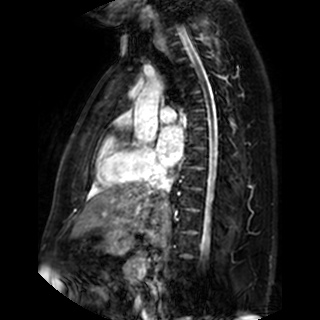

Magnetic resonance; Heart

- left atrium: (left=157, top=125, right=183, bottom=165)